CT scan slice, 512x512, Slice 53/131 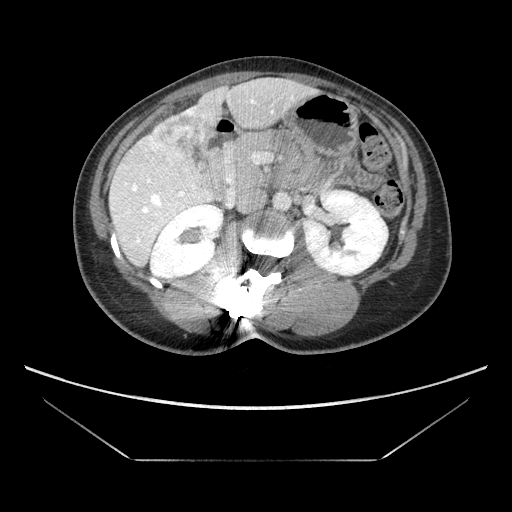

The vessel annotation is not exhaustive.
Segmented structures:
• liver tumor: (147,105,213,159)